Slice 73/95, CT image

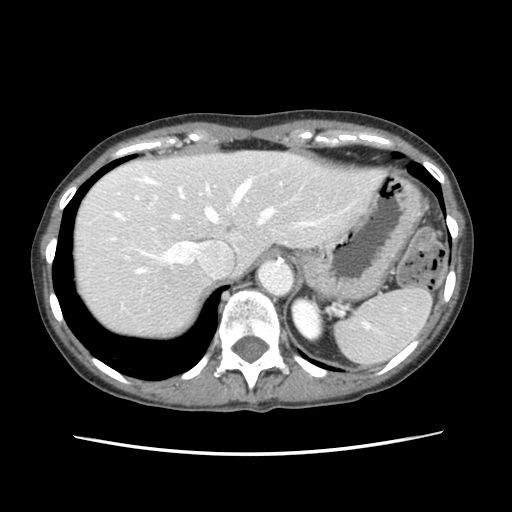

<segmentation>
  <spleen>region(332, 288, 430, 364)</spleen>
</segmentation>